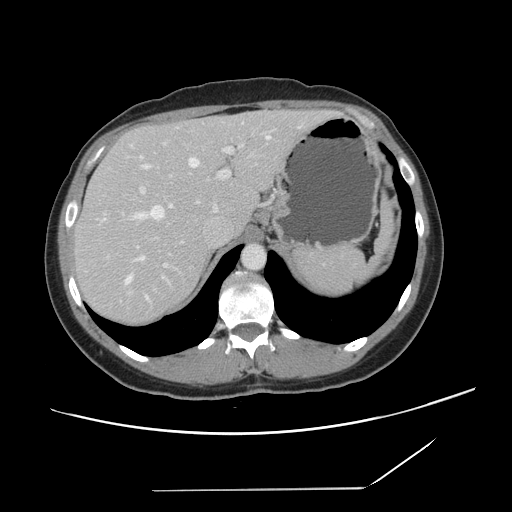 Computed tomography
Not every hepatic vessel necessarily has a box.
Principal 15 of 22 hepatic vessel regions: bounding box <bbox>133, 213, 145, 217</bbox>, <bbox>145, 295, 148, 299</bbox>, <bbox>217, 170, 229, 178</bbox>, <bbox>189, 158, 198, 166</bbox>, <bbox>163, 263, 167, 266</bbox>, <bbox>102, 213, 106, 221</bbox>, <bbox>239, 145, 242, 147</bbox>, <bbox>266, 135, 270, 139</bbox>, <bbox>148, 205, 163, 218</bbox>, <bbox>169, 204, 172, 206</bbox>, <bbox>222, 147, 232, 153</bbox>, <bbox>125, 275, 131, 283</bbox>, <bbox>134, 256, 144, 260</bbox>, <bbox>142, 165, 148, 168</bbox>, <bbox>140, 187, 145, 193</bbox>.